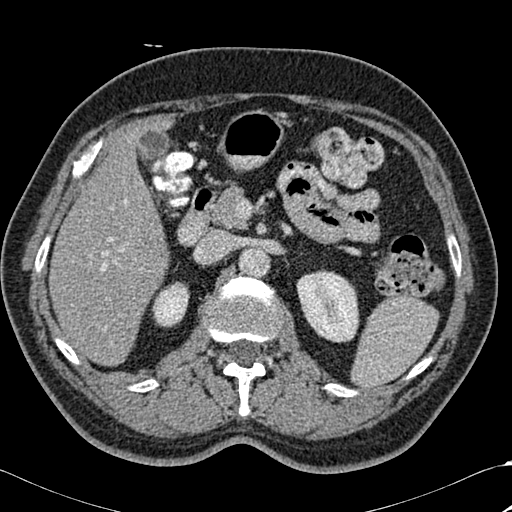
CT. Abdomen.
7 bone regions appear at [131,380,157,391], [35,238,49,270], [56,339,78,363], [448,236,460,273], [325,384,355,396], [407,358,430,378], [205,277,279,415]. The liver is bounded by [50,131,166,365]. 2 kidney regions are bounded by [154,285,187,325], [297,272,357,341].